Slice 41/84, CT image, Field of view 398x398 mm
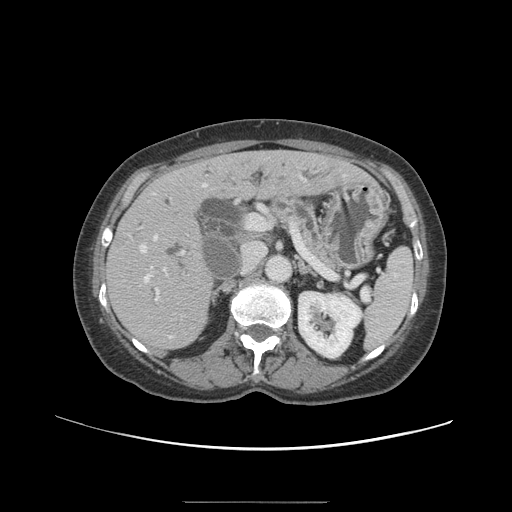

Pancreas at {"x1": 272, "y1": 195, "x2": 335, "y2": 267}.